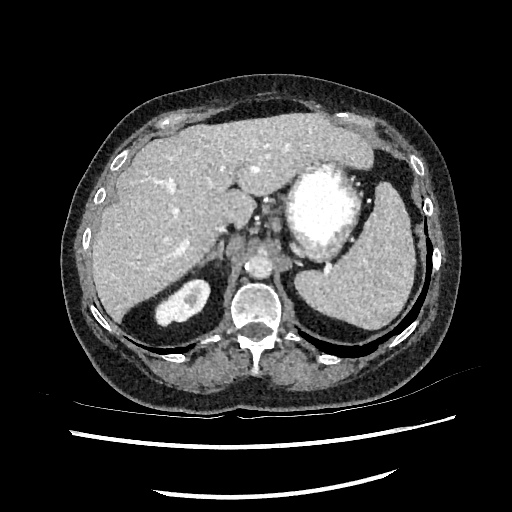

CT scan slice
The liver appears at (91, 113, 373, 321). The kidney appears at (156, 280, 209, 324).